Field of view 429 mm wide, 0.70 mm slice spacing. CT scan slice.

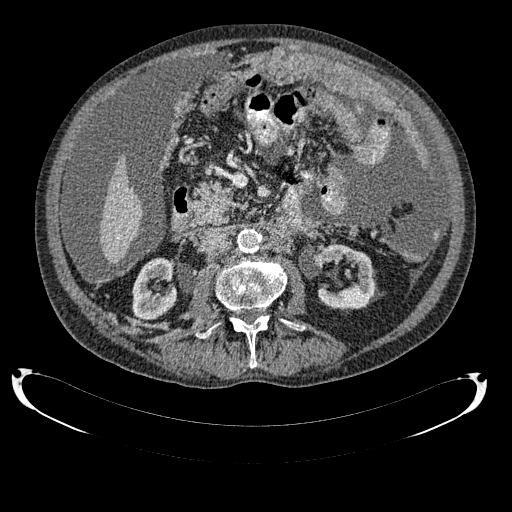
liver: left=100, top=155, right=141, bottom=263 | kidney: left=133, top=258, right=176, bottom=319; left=314, top=245, right=374, bottom=308